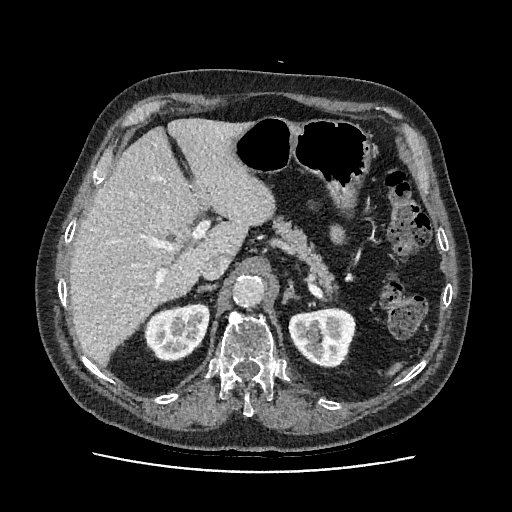
CT slice
Kidney = 146,305,208,359; 289,309,354,365.
Liver = 69,119,273,365.